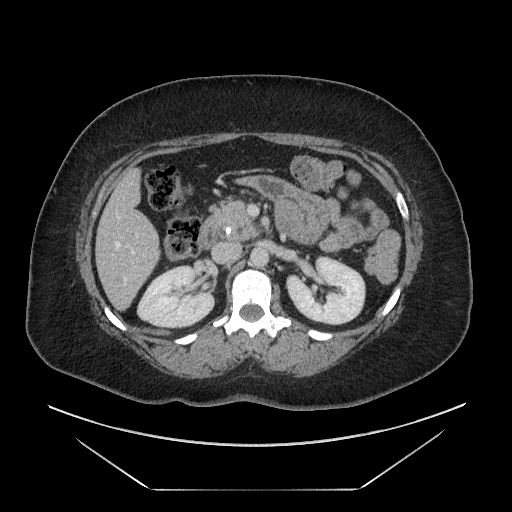

512x512 px, CT scan slice
<segmentation>
  <pancreas>{"x1": 222, "y1": 201, "x2": 257, "y2": 240}</pancreas>
</segmentation>